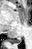

32x49. MR.
Segmented structures:
- posterior hippocampus: bbox(8, 37, 21, 44)